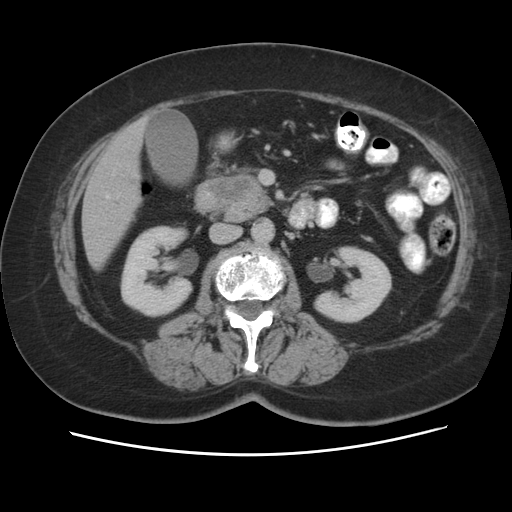

CT scan slice, 512x512 px

The pancreas is bounded by [196,173,273,221]. The pancreatic tumor lies within [216,177,251,205].